CT slice | Pelvis | Slice index 109 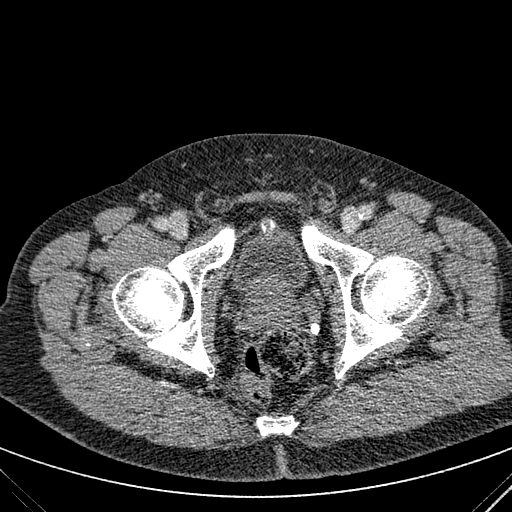
<segmentation>
  <urinary_bladder><bbox>224, 221, 314, 305</bbox></urinary_bladder>
</segmentation>